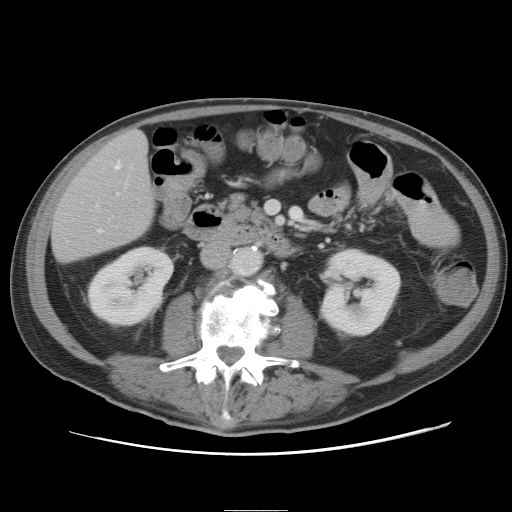

CT image
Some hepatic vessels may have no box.
hepatic vessel: 99, 230, 101, 232; 116, 162, 120, 169; 134, 130, 137, 131; 97, 205, 98, 207; 126, 183, 127, 185